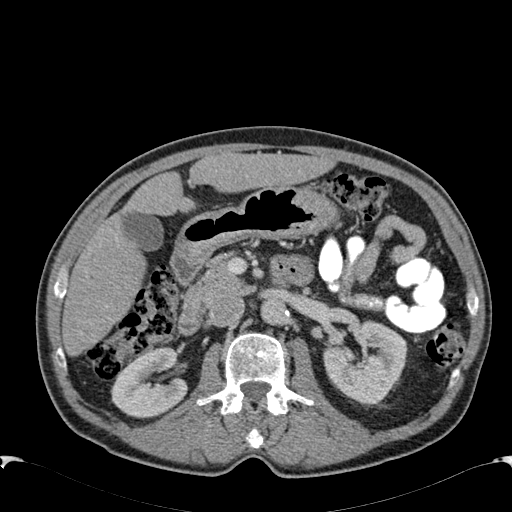 Liver; Image size 512x512; Computed tomography
3 liver regions appear at (62,214,145,355), (125,173,192,214), (191,154,335,192). 2 kidney regions are located at (112,348,186,417), (324,321,406,403).